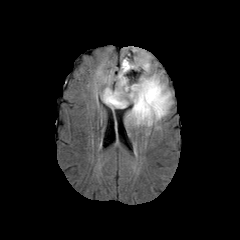
FLAIR MR image.
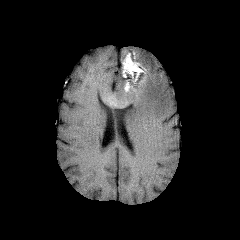
Same slice, T1-weighted magnetic resonance.
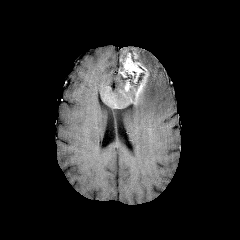
Same slice, post-contrast T1-weighted magnetic resonance.
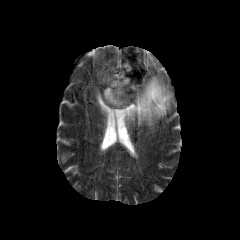
T2-weighted MRI.
{
  "enhancing_tumor": [
    "103,87,121,107",
    "134,66,148,103",
    "120,58,143,77"
  ],
  "non-enhancing_tumor_core": [
    "114,69,145,109"
  ],
  "edema": [
    "125,52,173,126",
    "120,52,129,68",
    "99,71,125,101"
  ]
}